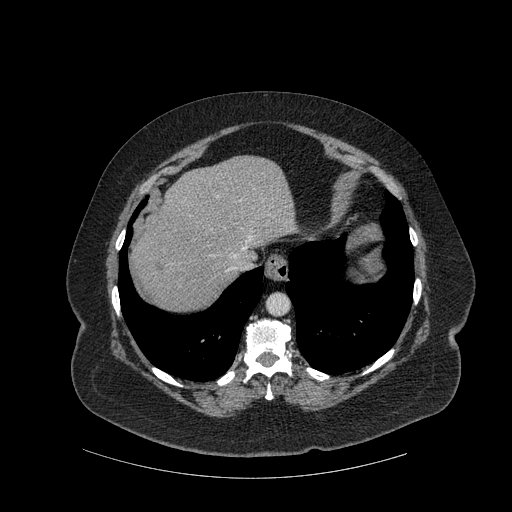

Computed tomography. Abdomen. Image size 512x512.
<segmentation>
  <bone>{"x1": 413, "y1": 279, "x2": 421, "y2": 303}, {"x1": 410, "y1": 228, "x2": 417, "y2": 245}, {"x1": 152, "y1": 368, "x2": 181, "y2": 385}, {"x1": 265, "y1": 384, "x2": 272, "y2": 399}, {"x1": 116, "y1": 238, "x2": 122, "y2": 249}, {"x1": 112, "y1": 286, "x2": 119, "y2": 314}, {"x1": 307, "y1": 368, "x2": 328, "y2": 380}, {"x1": 244, "y1": 320, "x2": 291, "y2": 381}, {"x1": 217, "y1": 371, "x2": 234, "y2": 385}, {"x1": 363, "y1": 350, "x2": 393, "y2": 374}</bone>
  <lung>{"x1": 286, "y1": 191, "x2": 413, "y2": 374}, {"x1": 118, "y1": 199, "x2": 263, "y2": 381}</lung>
  <focal_liver_lesion>{"x1": 155, "y1": 262, "x2": 163, "y2": 273}</focal_liver_lesion>
  <liver>{"x1": 132, "y1": 155, "x2": 296, "y2": 312}</liver>
</segmentation>